Computed tomography
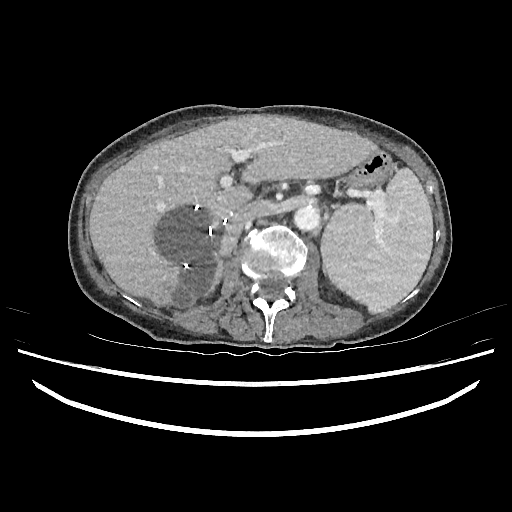 Annotated regions:
- liver: (left=209, top=251, right=219, bottom=288), (left=90, top=116, right=373, bottom=305)
- focal liver lesion: (left=156, top=207, right=222, bottom=305)